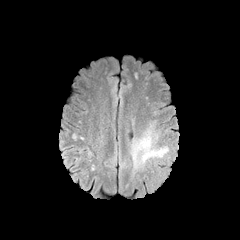
FLAIR magnetic resonance.
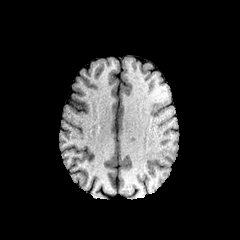
T1-weighted magnetic resonance.
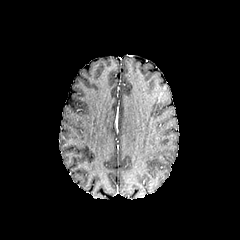
Post-contrast T1-weighted MR.
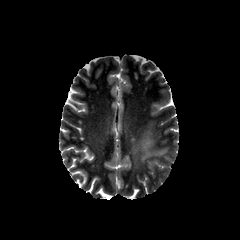
Same slice, T2-weighted MRI.
Brain
Edema — rect(142, 148, 167, 161); rect(132, 129, 151, 167).